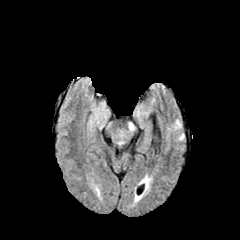
FLAIR MRI.
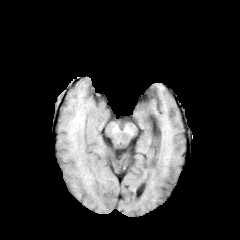
T1-weighted MR.
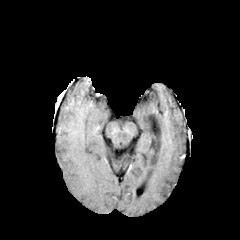
Post-contrast T1-weighted MR of the same slice.
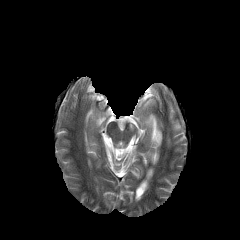
Same slice, T2-weighted magnetic resonance.
Image size 240x240
The edema is bounded by 172:120:180:130.